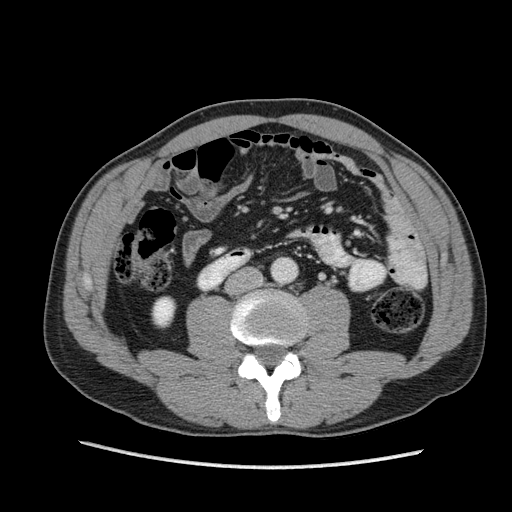
CT slice.

kidney: 154:298:172:324